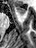
Hippocampus, MR

Anterior hippocampus — {"x1": 17, "y1": 7, "x2": 25, "y2": 14}.